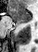 MRI slice | Medial temporal lobe

Segmented structures:
- anterior hippocampus: rect(7, 8, 30, 22)
- posterior hippocampus: rect(20, 23, 24, 23)